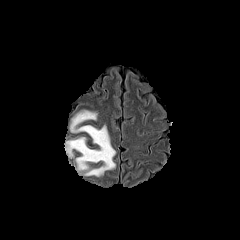
FLAIR magnetic resonance.
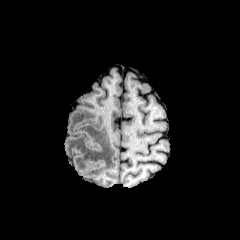
T1-weighted MR.
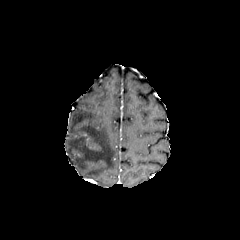
Post-contrast T1-weighted magnetic resonance.
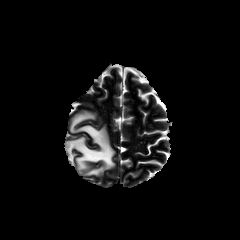
T2-weighted MR of the same slice.
The edema is at (65,110,116,175).